Brain, Slice 86/155
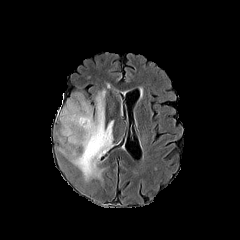
FLAIR MR image.
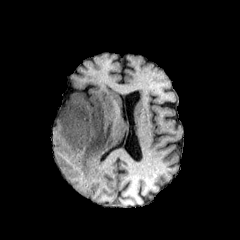
T1-weighted MRI of the same slice.
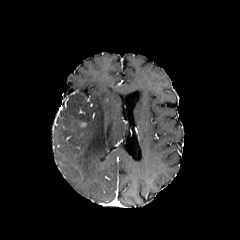
Same slice, post-contrast T1-weighted MR.
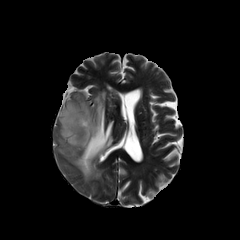
T2-weighted MR of the same slice.
<segmentation>
  <edema>x1=56, y1=90, x2=113, y2=182</edema>
</segmentation>